CT slice, Slice 51 of 99
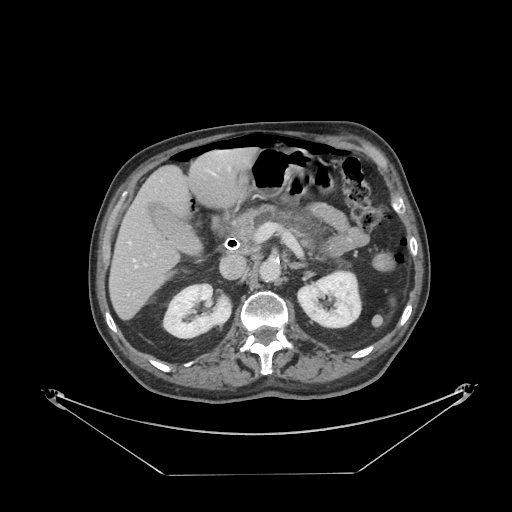 Pancreas: bounding box left=235, top=206, right=319, bottom=253.